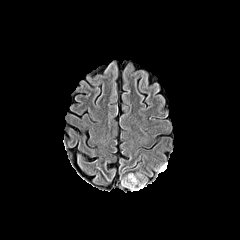
FLAIR MR image.
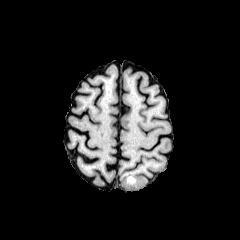
Same slice, T1-weighted MR image.
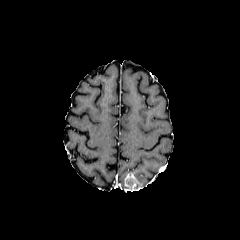
Post-contrast T1-weighted MRI of the same slice.
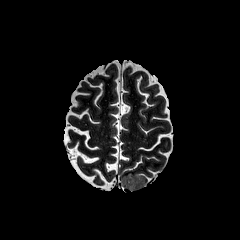
T2-weighted MRI.
Head
Enhancing tumor — 124:173:142:188.
Edema — 153:162:167:171, 135:173:147:188.